FLAIR MR image.
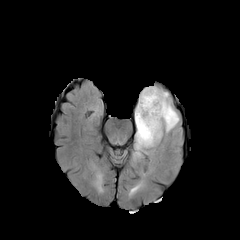
T1-weighted MRI.
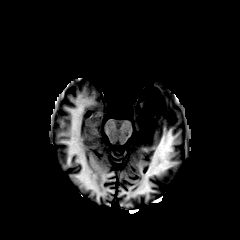
Post-contrast T1-weighted MR image.
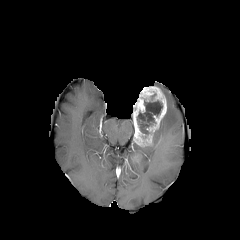
T2-weighted magnetic resonance.
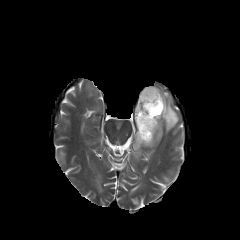
Head
Enhancing tumor at region(134, 86, 166, 145).
Edema at region(134, 143, 142, 154); region(145, 90, 179, 148).
Non-enhancing tumor core at region(137, 99, 162, 134).